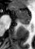
MRI, Hippocampus

The posterior hippocampus is at (19,21,30,24). The anterior hippocampus appears at (13,6,30,20).